Field of view 387x387 mm. Lower abdomen. CT slice. 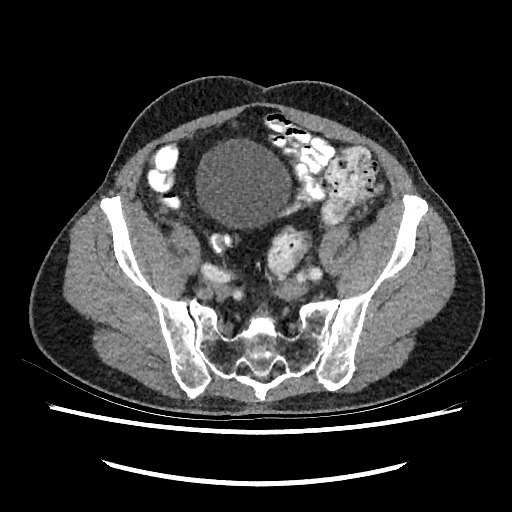

Urinary bladder = box(196, 138, 291, 228).